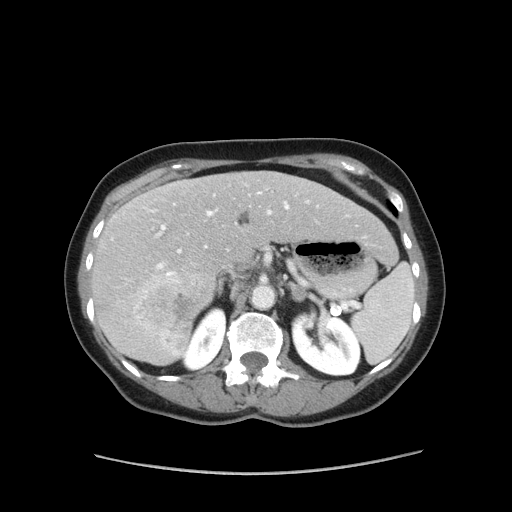

Abdomen | CT image | Image size 512x512
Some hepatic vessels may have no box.
liver tumor: [130, 266, 215, 357] | hepatic vessel: [178, 250, 180, 252], [258, 191, 261, 193], [157, 263, 164, 265], [213, 194, 214, 195], [207, 209, 216, 215], [156, 225, 165, 236], [284, 203, 288, 208], [205, 245, 206, 247], [173, 203, 175, 204], [267, 211, 270, 213], [306, 200, 308, 202]